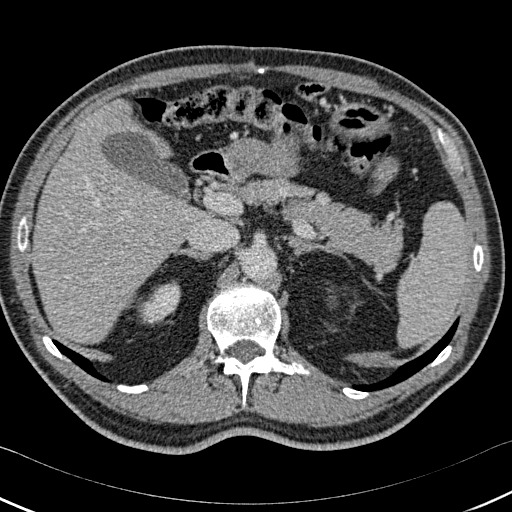
Computed tomography.

Liver at (33,98,202,343).
Kidney at (144,285,178,322).
Lung at (352,317,459,391), (62,347,112,382).
Bone at (43,336,62,358), (343,388,368,399), (207,284,309,406), (431,346,451,366), (473,245,483,271), (17,217,27,251), (117,385,147,393).